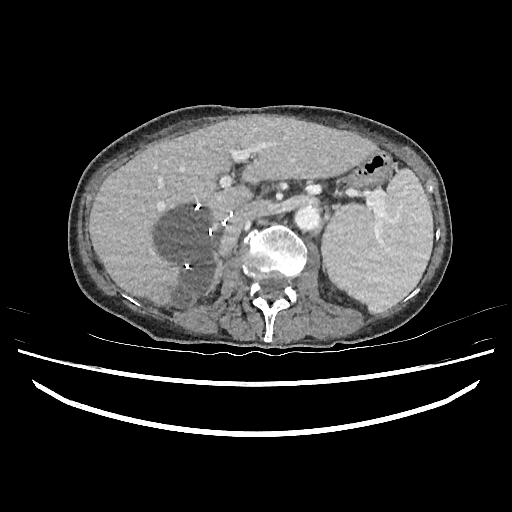 Liver. 512x512. CT scan slice. Annotated regions:
* liver: x1=208, y1=251, x2=219, y2=288; x1=90, y1=116, x2=373, y2=305
* focal liver lesion: x1=155, y1=206, x2=221, y2=305